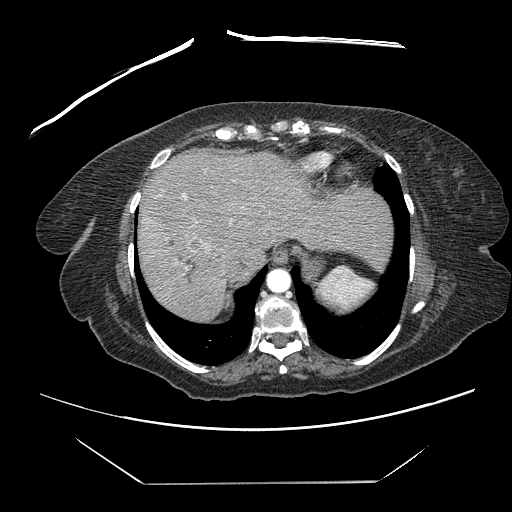
Liver; CT image
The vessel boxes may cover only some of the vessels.
{"liver_tumor": ["bbox=[190, 240, 205, 250]"]}